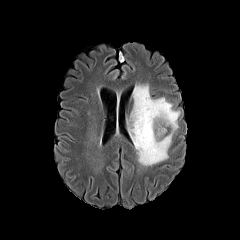
FLAIR MRI.
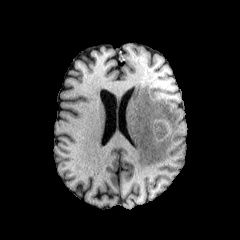
T1-weighted MRI.
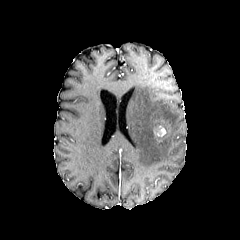
Same slice, post-contrast T1-weighted MR image.
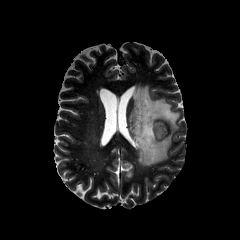
Same slice, T2-weighted magnetic resonance.
Head.
{"edema": ["<bbox>128, 85, 179, 166</bbox>"], "enhancing_tumor": ["<bbox>154, 126, 165, 136</bbox>"], "non-enhancing_tumor_core": ["<bbox>153, 118, 173, 142</bbox>"]}